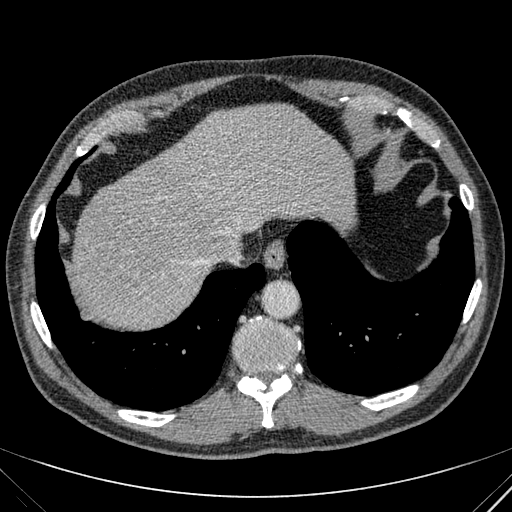
CT image | 512x512
- liver: x1=71, y1=105, x2=352, y2=326